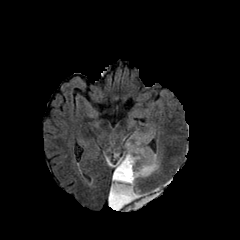
FLAIR magnetic resonance.
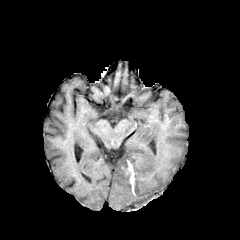
T1-weighted MR image.
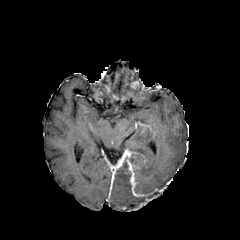
Same slice, post-contrast T1-weighted MRI.
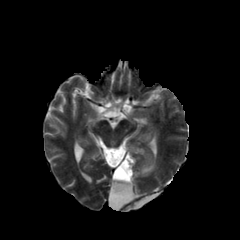
T2-weighted MR image.
Head | 240x240 px
Enhancing tumor = (110,150,135,184).
Non-enhancing tumor core = (114,161,130,181), (128,151,136,183), (104,147,125,165).
Edema = (124,143,144,154), (108,154,160,210).